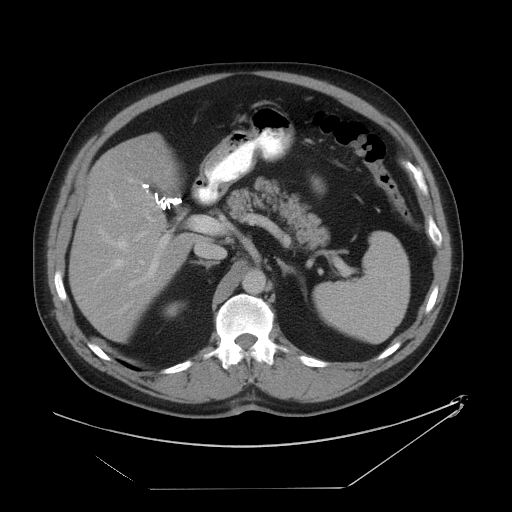 CT image

The spleen is bounded by (315,232,409,342).